Head.
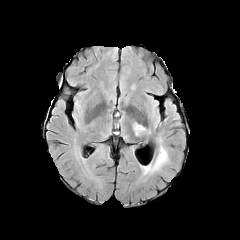
FLAIR magnetic resonance.
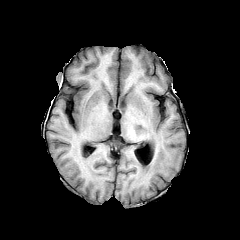
T1-weighted MR image of the same slice.
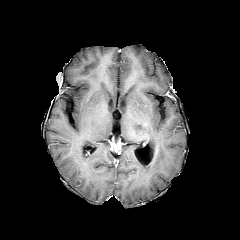
Post-contrast T1-weighted MRI of the same slice.
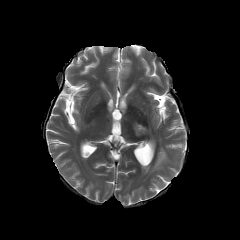
T2-weighted magnetic resonance of the same slice.
Edema = 133 123 146 134, 140 146 169 175.